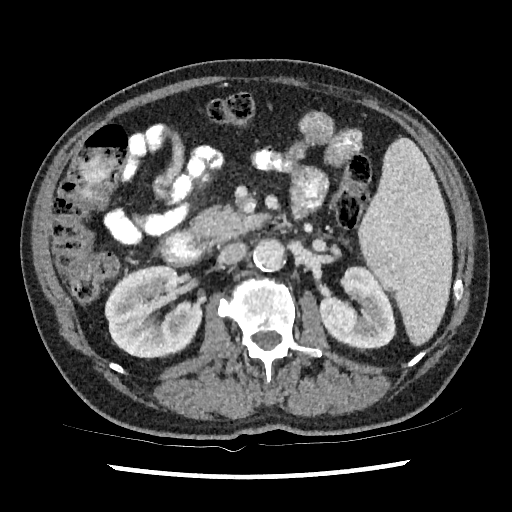 CT scan slice. Abdomen. 512x512 px. <segmentation>
  <kidney>bbox(320, 267, 394, 347); bbox(105, 266, 205, 357)</kidney>
</segmentation>